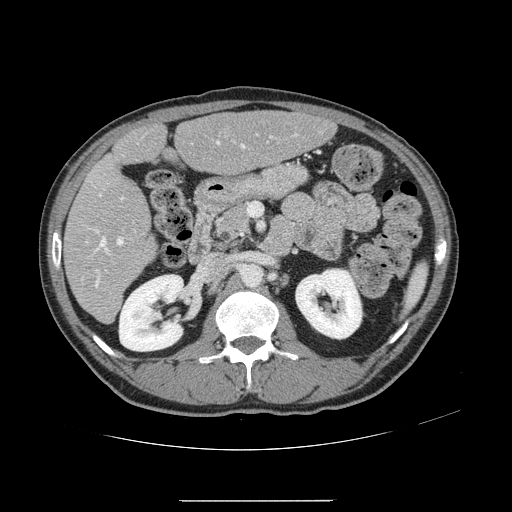
CT slice, 512x512 px, Abdomen

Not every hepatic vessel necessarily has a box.
Hepatic vessel at <box>270,136,271,137</box>, <box>93,229,97,232</box>, <box>241,145,244,147</box>, <box>121,197,123,199</box>, <box>95,279,99,287</box>, <box>96,270,98,272</box>, <box>99,237,108,253</box>, <box>117,237,122,244</box>, <box>99,194,101,195</box>, <box>81,278,83,281</box>, <box>295,134,296,135</box>, <box>217,141,219,144</box>.